Liver; CT slice; Field of view 472x472 mm; Image size 512x512 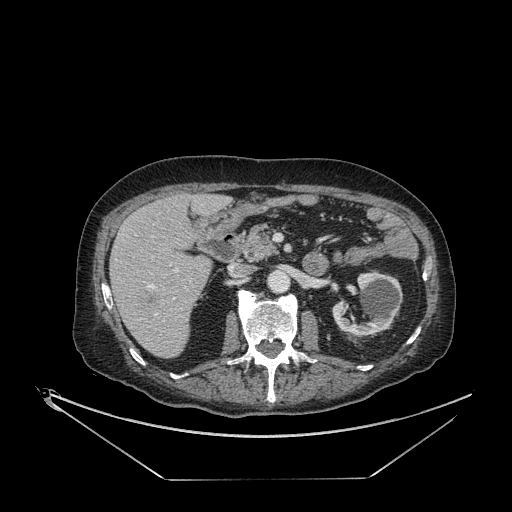

4 kidney regions are bounded by [x1=357, y1=272, x2=402, y2=299], [x1=321, y1=279, x2=337, y2=290], [x1=346, y1=285, x2=355, y2=294], [x1=333, y1=300, x2=399, y2=336]. The liver lesion is bounded by [x1=145, y1=293, x2=159, y2=306]. The liver appears at [x1=110, y1=193, x2=231, y2=358].